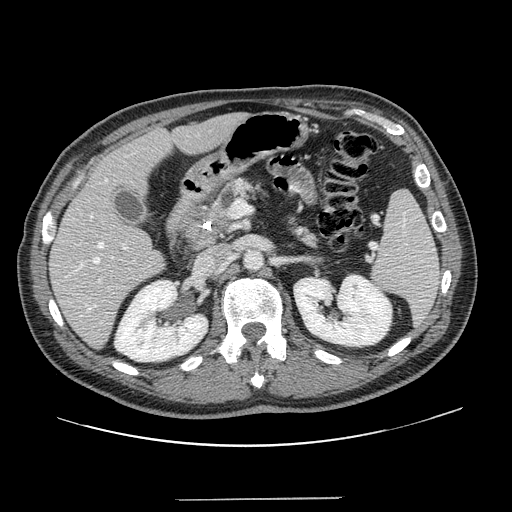

CT scan slice.
The pancreas is at box(177, 175, 322, 254).